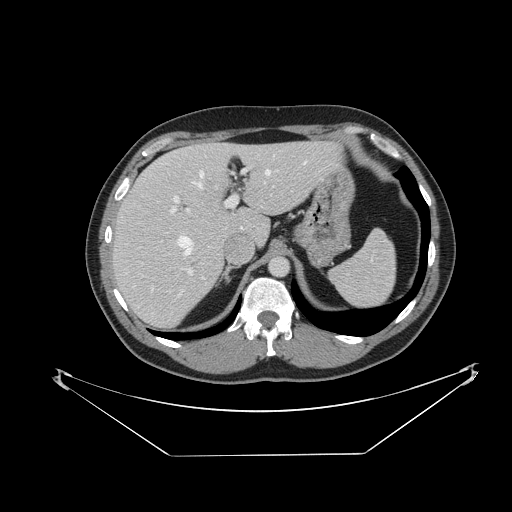 512x512 px; CT
<segmentation>
  <spleen>(330,230,395,309)</spleen>
</segmentation>